Abdomen; CT scan slice
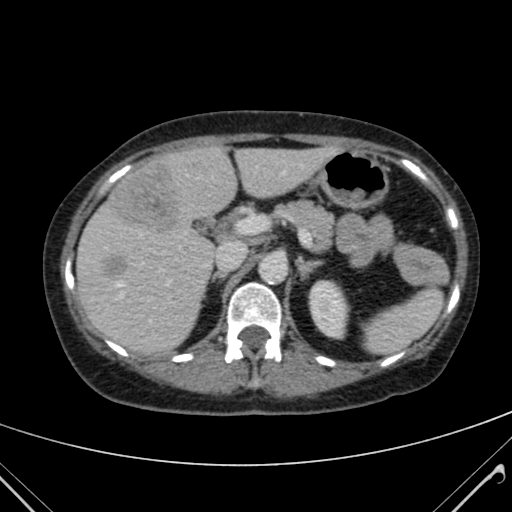

The liver is located at left=78, top=145, right=329, bottom=354. The kidney lies within left=311, top=282, right=343, bottom=335. 2 focal liver lesion regions appear at left=110, top=162, right=182, bottom=234; left=102, top=255, right=127, bottom=277.